Slice 12 of 20
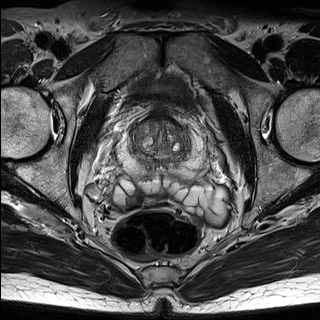
T2-weighted magnetic resonance.
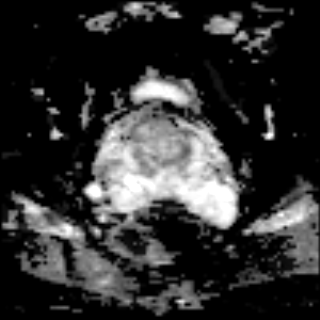
ADC MRI of the same slice.
* prostate peripheral zone: 117, 133, 200, 177
* prostate transition zone: 128, 122, 191, 165